Slice 88 of 155 | Head
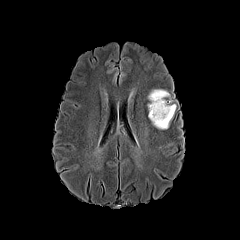
FLAIR MR.
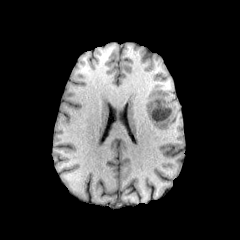
Same slice, T1-weighted MR.
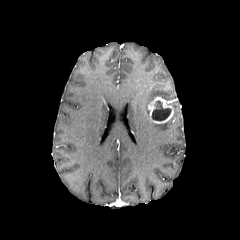
Post-contrast T1-weighted magnetic resonance.
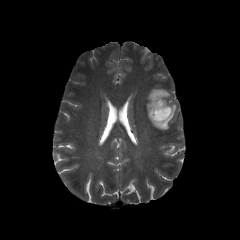
Same slice, T2-weighted MR image.
2 edema regions are located at x1=152 y1=104 x2=176 y2=131, x1=147 y1=89 x2=170 y2=100. The non-enhancing tumor core is at x1=152 y1=101 x2=171 y2=120. The enhancing tumor is located at x1=147 y1=96 x2=173 y2=124.